Image size 512x512; Slice 335 of 841; CT image 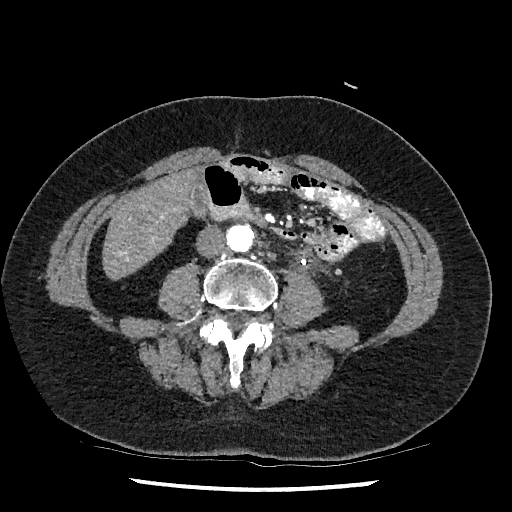

<segmentation>
  <liver>[102,171,197,279]</liver>
</segmentation>